Slice index 585; Image width 382 mm; Image size 512x512; Computed tomography 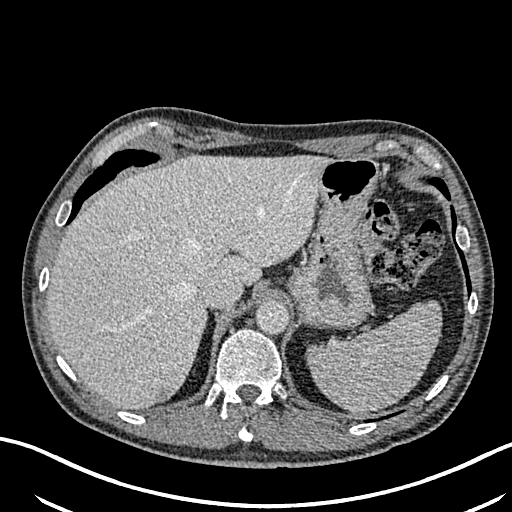

hepatic lesion: 154:386:171:401 | liver: 49:155:332:408